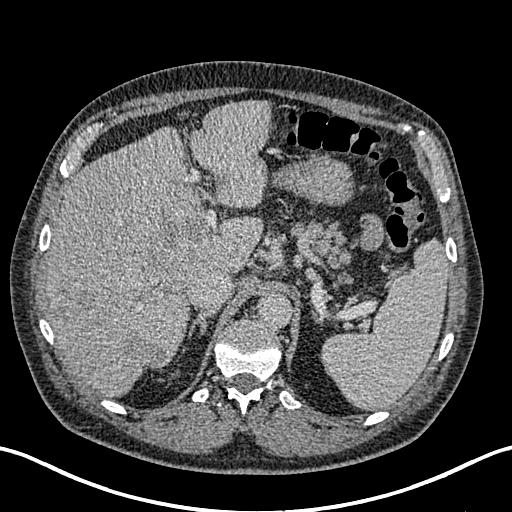 Abdomen, 512x512, CT image
- liver lesion: left=75, top=290, right=95, bottom=312; left=132, top=218, right=203, bottom=304; left=122, top=331, right=163, bottom=367
- liver: left=192, top=101, right=269, bottom=206; left=45, top=127, right=262, bottom=395